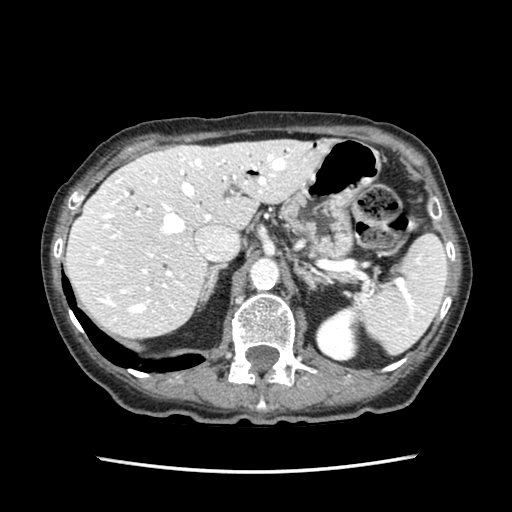

CT.

pancreas:
  - rect(336, 268, 345, 277)